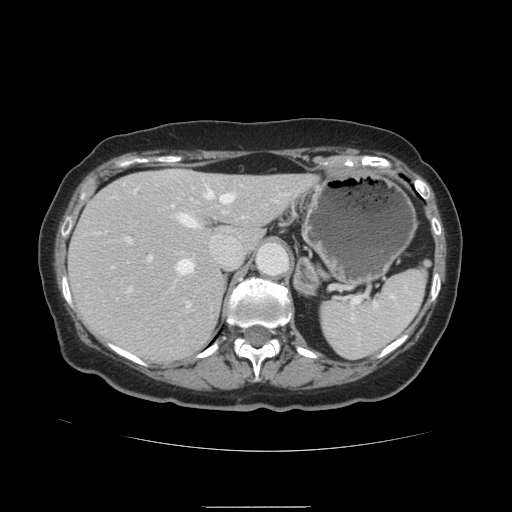

CT scan slice. Abdomen.
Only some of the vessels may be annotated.
8 hepatic vessel regions are located at <box>220,193,233,203</box>, <box>147,256,150,259</box>, <box>186,302,190,307</box>, <box>126,238,130,242</box>, <box>175,214,195,226</box>, <box>204,186,211,198</box>, <box>128,287,130,290</box>, <box>175,259,192,274</box>.